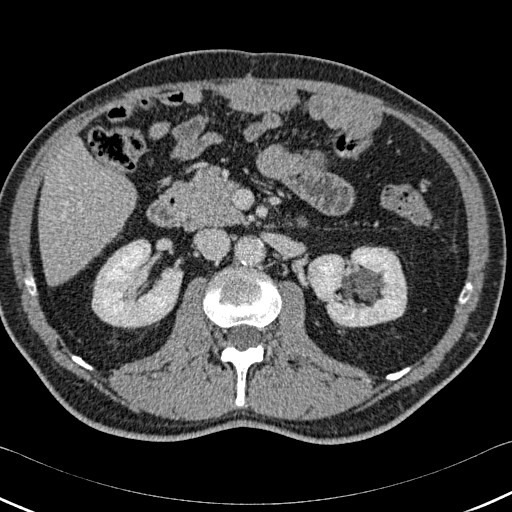 CT image; Image size 512x512; Abdomen
bone:
  - bbox=[221, 345, 263, 406]
  - bbox=[203, 269, 281, 328]
  - bbox=[387, 368, 409, 379]
  - bbox=[460, 283, 471, 302]
  - bbox=[26, 278, 34, 293]
  - bbox=[72, 356, 91, 369]
kidney:
  - bbox=[309, 247, 406, 326]
  - bbox=[92, 240, 182, 326]
liver:
  - bbox=[39, 143, 136, 284]